Brain
FLAIR MR.
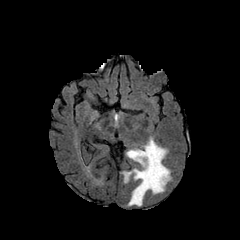
T1-weighted MR image.
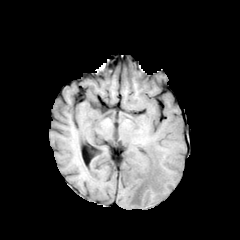
Post-contrast T1-weighted MR.
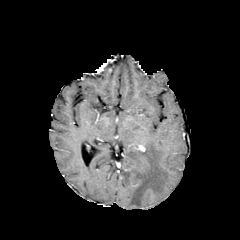
T2-weighted MR image.
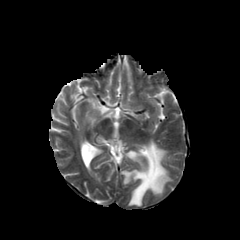
The edema appears at 121, 138, 170, 206.